Slice 54 of 101, 512x512 px, Abdomen, CT slice
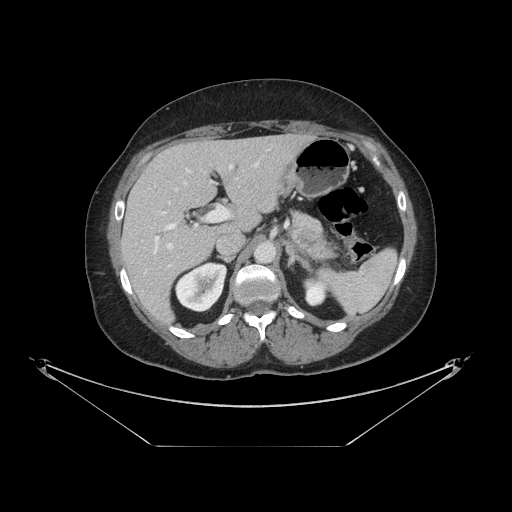

pancreatic tumor: l=297, t=229, r=314, b=244 | pancreas: l=289, t=210, r=337, b=261